FLAIR MR image.
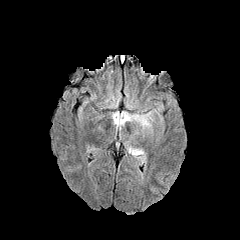
T1-weighted MRI.
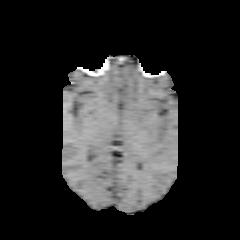
Post-contrast T1-weighted magnetic resonance.
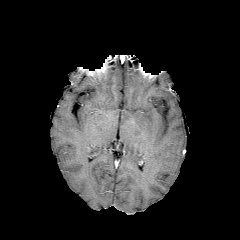
T2-weighted magnetic resonance.
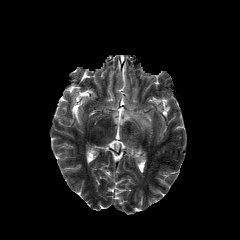
240x240 px | Head
edema:
  - 123 141 147 164
  - 104 82 121 108
  - 108 85 163 137